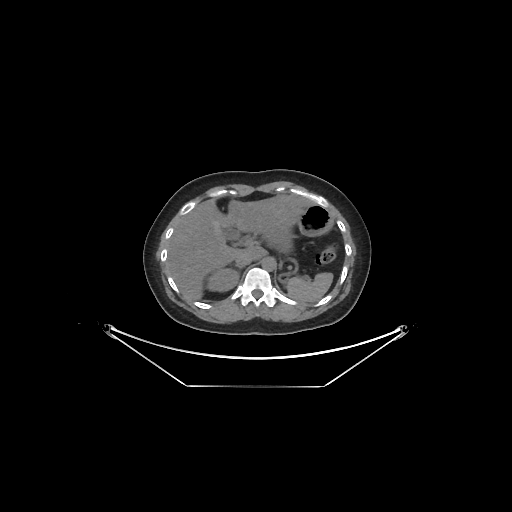

CT | Liver
Segmented structures:
• kidney: (209,269,238,290)
• liver: (163,194,315,298)